Liver | Slice 414/826 | CT scan slice
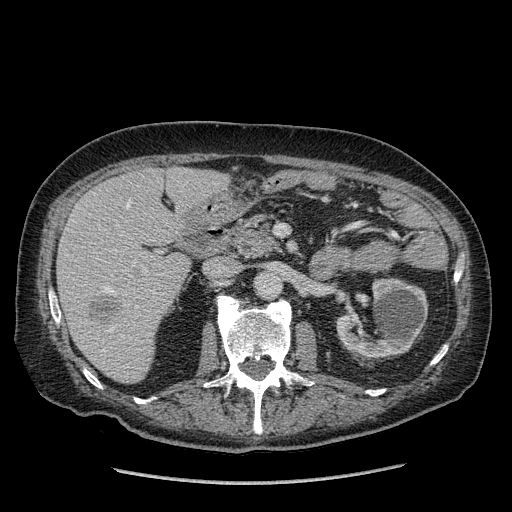 Kidney — x1=372, y1=278, x2=427, y2=317; x1=337, y1=308, x2=422, y2=358.
Liver lesion — x1=90, y1=294, x2=121, y2=326.
Liver — x1=57, y1=166, x2=229, y2=383.